FLAIR MR.
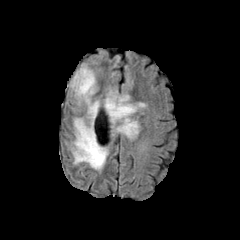
T1-weighted MRI.
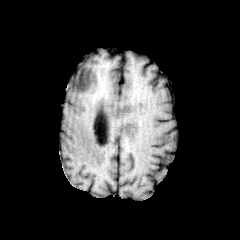
Post-contrast T1-weighted MR.
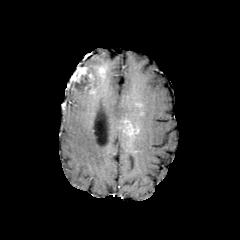
T2-weighted MR image.
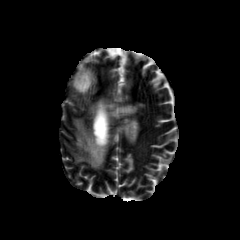
Non-enhancing tumor core: 79, 69, 91, 90.
Enhancing tumor: 71, 67, 87, 83; 124, 124, 133, 133.
Edema: 70, 67, 135, 170.